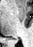

Magnetic resonance. Hippocampus. 33x47.
<segmentation>
  <posterior_hippocampus>rect(14, 38, 15, 39)</posterior_hippocampus>
</segmentation>